Computed tomography, Image size 512x512
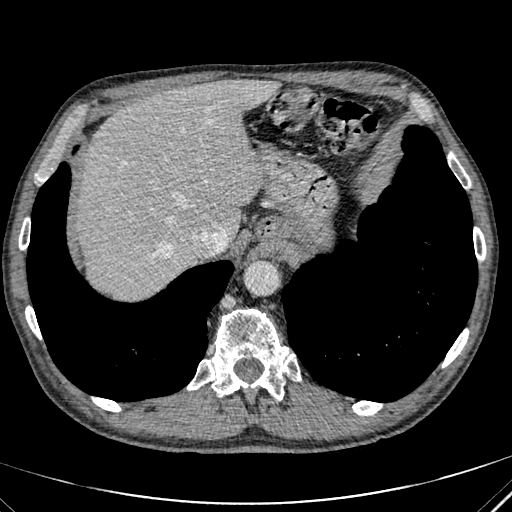 Liver — left=79, top=80, right=279, bottom=299.